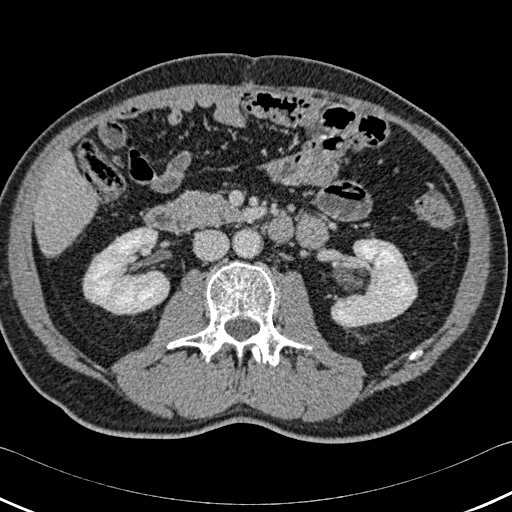
Liver, Image size 512x512, CT image

Liver: bounding box (left=35, top=155, right=96, bottom=255).
Kidney: bounding box (left=332, top=239, right=416, bottom=325), (left=84, top=228, right=168, bottom=313).
Bone: bounding box (left=167, top=261, right=311, bottom=366).